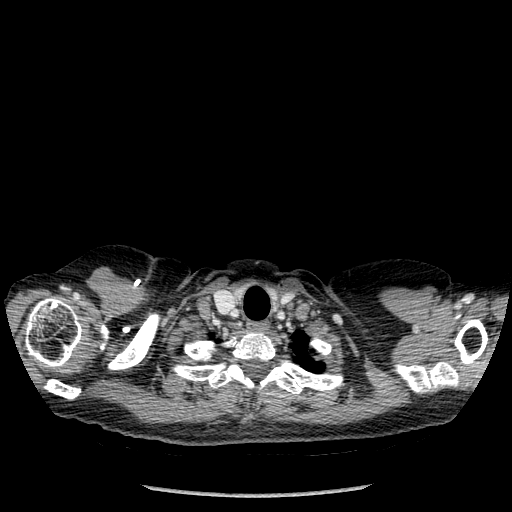 Computed tomography, Thorax
2 lung regions are located at box=[244, 287, 269, 319]; box=[292, 330, 324, 372]. 10 bone regions are located at box=[394, 362, 459, 393]; box=[222, 330, 276, 363]; box=[453, 319, 487, 369]; box=[108, 313, 159, 369]; box=[173, 340, 254, 392]; box=[44, 379, 80, 399]; box=[99, 324, 108, 350]; box=[258, 356, 342, 395]; box=[310, 338, 331, 355]; box=[25, 297, 83, 367].